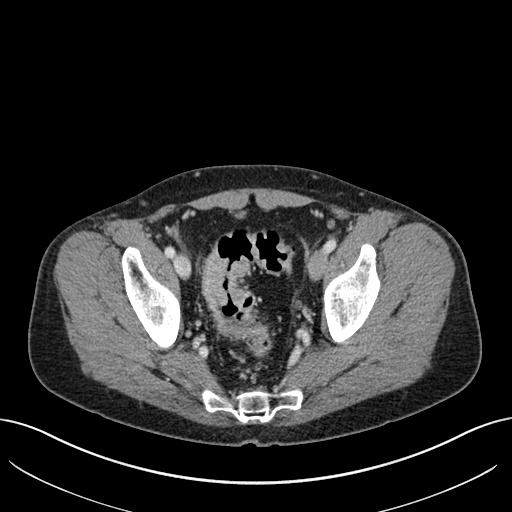
CT slice

<segmentation>
  <colon_tumor>x1=226 y1=256 x2=248 y2=307, x1=201 y1=249 x2=227 y2=321</colon_tumor>
</segmentation>